Image width 240 mm, 240x240 px
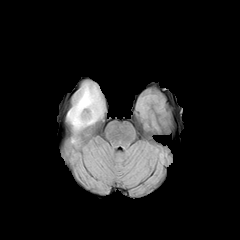
FLAIR magnetic resonance.
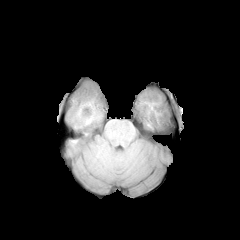
T1-weighted MRI.
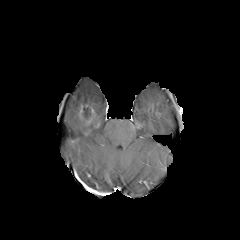
Post-contrast T1-weighted MRI.
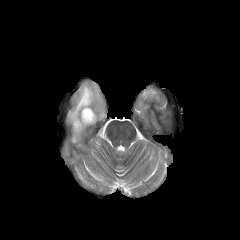
T2-weighted magnetic resonance.
• edema: [67, 82, 104, 131]
• non-enhancing tumor core: [79, 104, 95, 122]